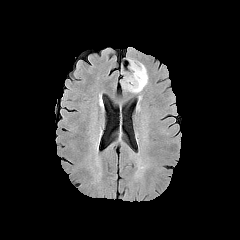
FLAIR MRI.
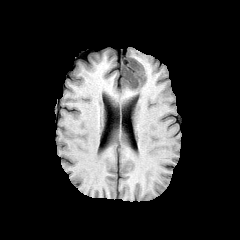
T1-weighted MRI.
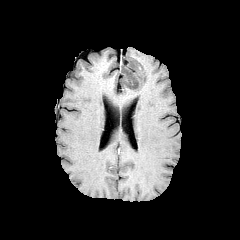
Same slice, post-contrast T1-weighted MR image.
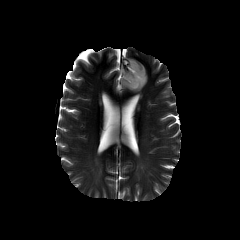
T2-weighted MR.
Head. 240x240.
* edema: bbox(120, 62, 147, 93)
* non-enhancing tumor core: bbox(123, 61, 143, 88)